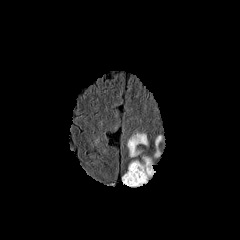
FLAIR MRI.
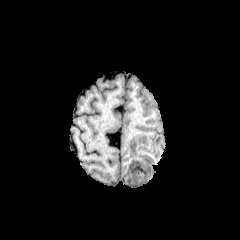
Same slice, T1-weighted MR.
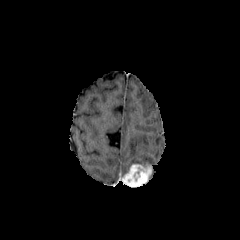
Same slice, post-contrast T1-weighted MR image.
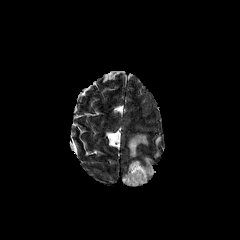
T2-weighted MR image of the same slice.
Brain
Enhancing tumor: bounding box 122:164:152:187.
Edema: bounding box 142:157:152:164, 127:133:148:157, 154:136:162:157.